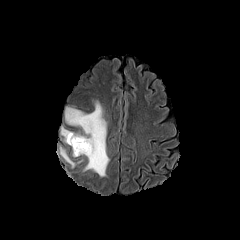
FLAIR magnetic resonance.
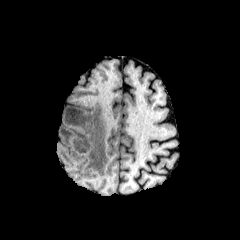
T1-weighted MR.
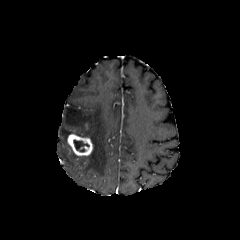
Post-contrast T1-weighted MR image.
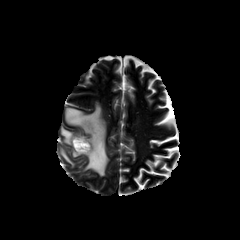
Same slice, T2-weighted MRI.
Brain
Non-enhancing tumor core = <box>74,139,89,150</box>.
Edema = <box>60,126,71,142</box>, <box>64,100,109,177</box>, <box>59,147,73,167</box>.
Enhancing tumor = <box>67,132,94,156</box>.